FLAIR magnetic resonance.
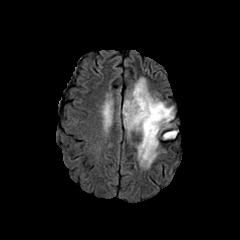
T1-weighted MR image.
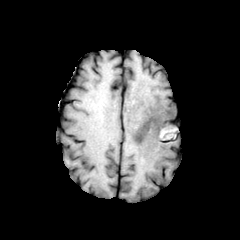
Post-contrast T1-weighted magnetic resonance.
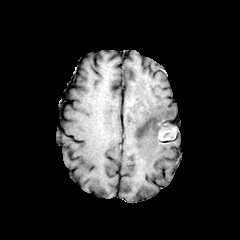
T2-weighted MR image.
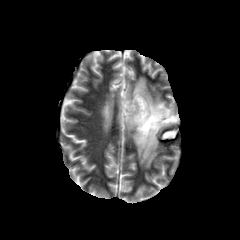
Image size 240x240
edema: l=101, t=100, r=112, b=126; l=120, t=77, r=177, b=168 | non-enhancing tumor core: l=122, t=96, r=137, b=115; l=138, t=101, r=173, b=139; l=159, t=130, r=175, b=139